FLAIR MRI.
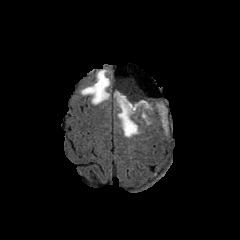
T1-weighted MR image.
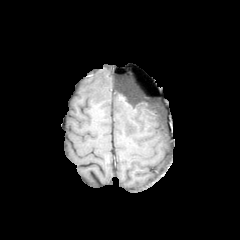
Post-contrast T1-weighted MRI.
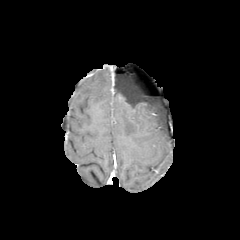
T2-weighted MRI.
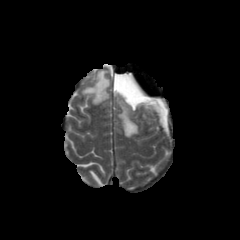
<segmentation>
  <edema>left=114, top=91, right=167, bottom=137; left=80, top=66, right=112, bottom=104</edema>
  <non-enhancing_tumor_core>left=124, top=94, right=162, bottom=106</non-enhancing_tumor_core>
</segmentation>